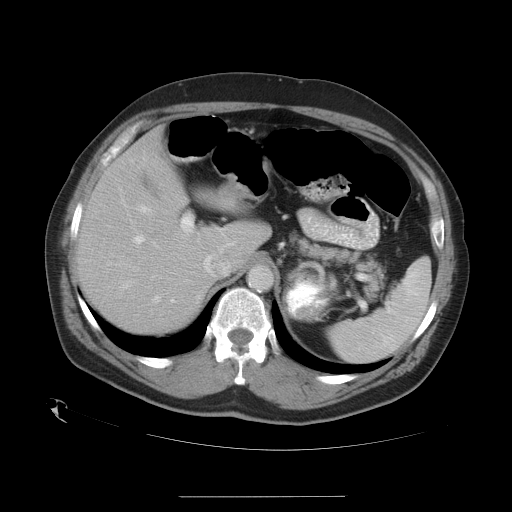 CT slice

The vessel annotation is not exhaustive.
<segmentation>
  <hepatic_vessel>[x1=143, y1=238, x2=144, y2=241], [x1=122, y1=281, x2=130, y2=288], [x1=136, y1=268, x2=138, y2=270], [x1=123, y1=201, x2=125, y2=205], [x1=138, y1=205, x2=150, y2=213], [x1=153, y1=242, x2=158, y2=247], [x1=182, y1=220, x2=190, y2=232], [x1=204, y1=261, x2=205, y2=268], [x1=152, y1=275, x2=161, y2=277], [x1=136, y1=243, x2=139, y2=243]</hepatic_vessel>
</segmentation>